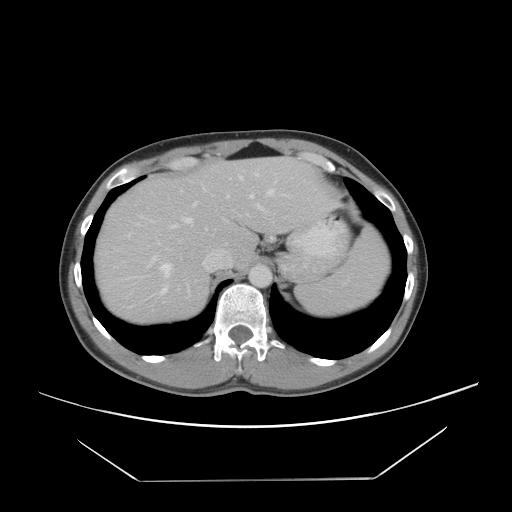 Abdomen; CT scan slice

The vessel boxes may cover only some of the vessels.
hepatic_vessel:
  - [257, 204, 263, 210]
  - [267, 189, 274, 195]
  - [194, 201, 196, 205]
  - [284, 194, 289, 197]
  - [239, 176, 242, 179]
  - [254, 173, 258, 176]
  - [227, 194, 228, 196]
  - [184, 214, 192, 223]
  - [203, 260, 206, 267]
  - [202, 185, 205, 191]
  - [161, 286, 167, 294]
  - [250, 194, 253, 197]
  - [160, 263, 171, 276]
  - [170, 224, 177, 228]
  - [136, 223, 138, 225]